CT image 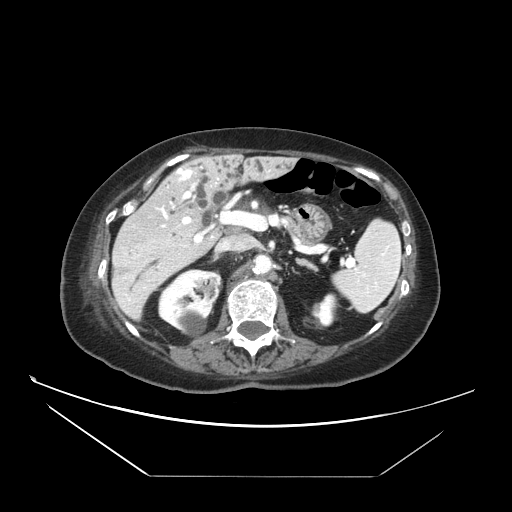

<segmentation>
  <pancreas>x1=283, y1=215, x2=314, y2=245</pancreas>
</segmentation>